Slice index 19; MRI; Medial temporal lobe 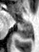 <segmentation>
  <posterior_hippocampus>[18,22,32,38]</posterior_hippocampus>
</segmentation>